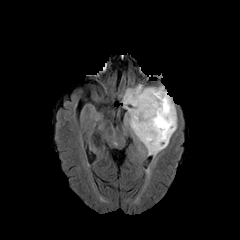
FLAIR magnetic resonance.
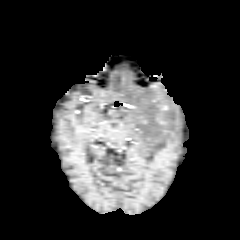
T1-weighted MR.
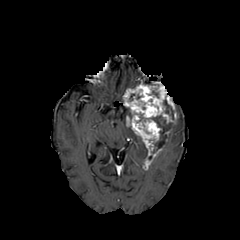
Post-contrast T1-weighted magnetic resonance.
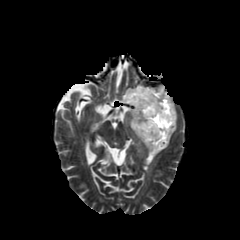
T2-weighted MR.
Image size 240x240; Brain
2 non-enhancing tumor core regions appear at <box>135,114,173,148</box>, <box>162,99,174,119</box>. 2 enhancing tumor regions are bounded by <box>123,85,177,123</box>, <box>125,114,161,155</box>. 2 edema regions appear at <box>152,115,177,159</box>, <box>123,107,148,157</box>.